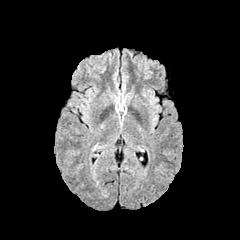
FLAIR magnetic resonance.
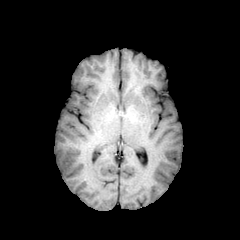
T1-weighted magnetic resonance.
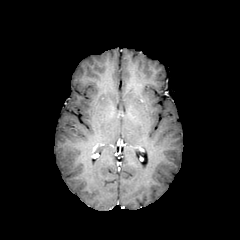
Post-contrast T1-weighted MRI of the same slice.
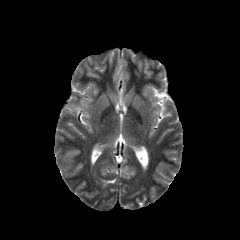
T2-weighted MRI of the same slice.
240x240
The edema is at left=116, top=96, right=123, bottom=109.